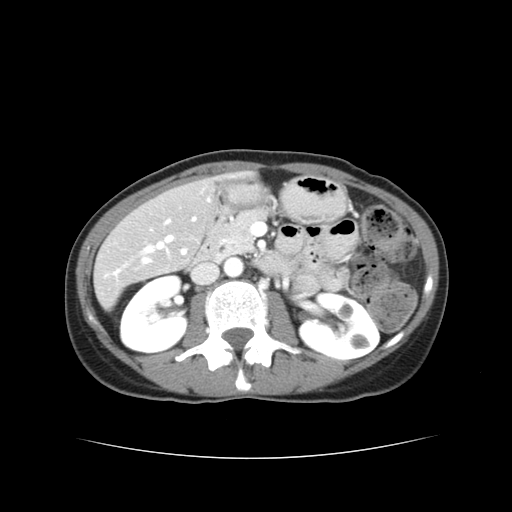

CT image.
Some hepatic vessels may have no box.
Hepatic vessel at bbox(157, 243, 162, 248); bbox(193, 218, 195, 220); bbox(182, 250, 185, 253); bbox(146, 248, 152, 252); bbox(167, 236, 172, 241); bbox(143, 259, 149, 262); bbox(166, 220, 169, 222).